Image size 240x240
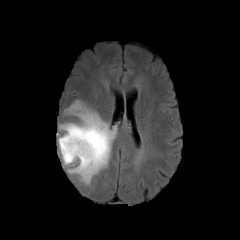
FLAIR MRI.
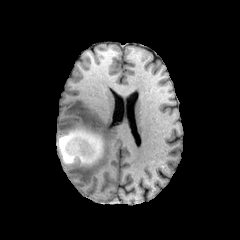
T1-weighted magnetic resonance.
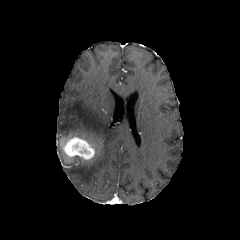
Post-contrast T1-weighted magnetic resonance.
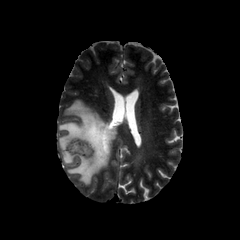
T2-weighted magnetic resonance.
The enhancing tumor appears at <bbox>65, 138, 94, 159</bbox>. The edema is located at <bbox>59, 100, 117, 184</bbox>. The non-enhancing tumor core appears at <bbox>59, 134, 103, 164</bbox>.